Slice index 115. Brain.
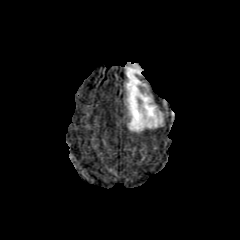
FLAIR MR.
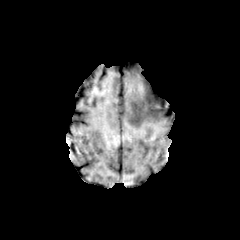
T1-weighted MR image.
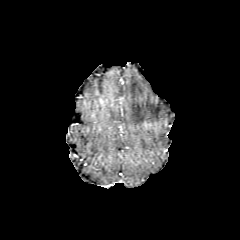
Post-contrast T1-weighted magnetic resonance of the same slice.
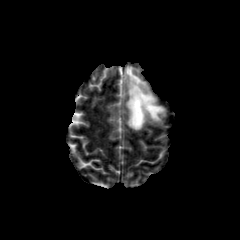
Same slice, T2-weighted MRI.
Annotated regions:
• edema: <bbox>125, 66, 162, 131</bbox>